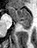

MRI | 37x48
{
  "posterior_hippocampus": [
    "[x1=18, y1=21, x2=31, y2=27]"
  ],
  "anterior_hippocampus": [
    "[x1=6, y1=7, x2=31, y2=20]"
  ]
}